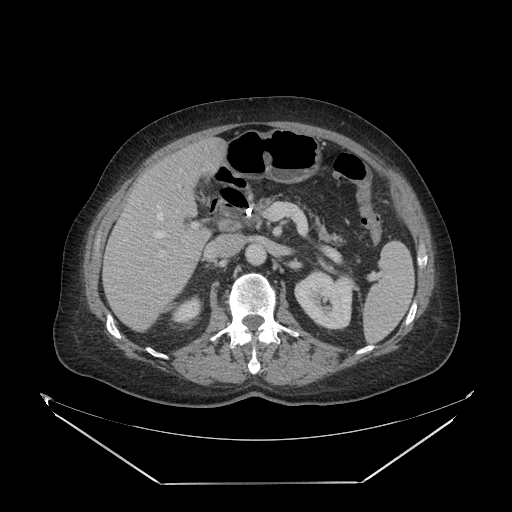

Image size 512x512; Abdomen; CT
Findings:
• pancreas: 306,207,346,246; 256,197,274,214